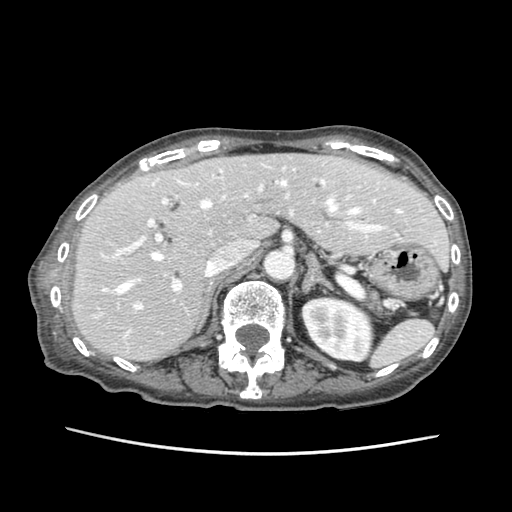

Image size 512x512, Computed tomography
Pancreas: (x1=369, y1=292, x2=381, y2=311).